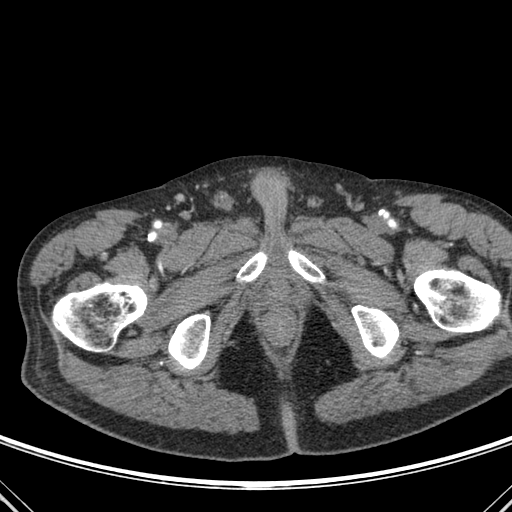

CT scan slice

bone:
  - box=[351, 305, 399, 358]
  - box=[52, 282, 150, 351]
  - box=[414, 269, 502, 332]
  - box=[236, 248, 274, 281]
  - box=[168, 314, 210, 369]
  - box=[282, 247, 324, 282]